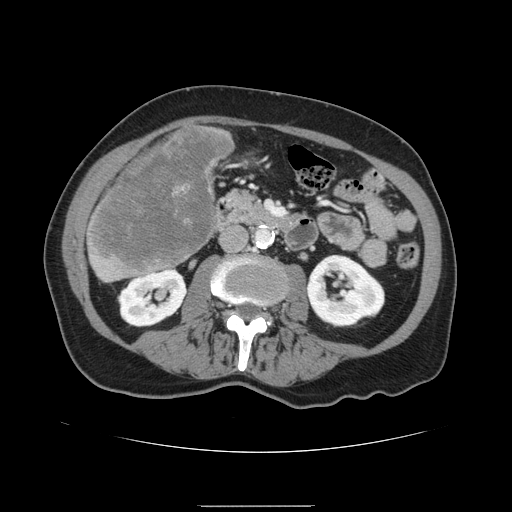
Liver; Computed tomography
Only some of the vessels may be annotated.
liver_tumor:
  - 90, 128, 230, 270